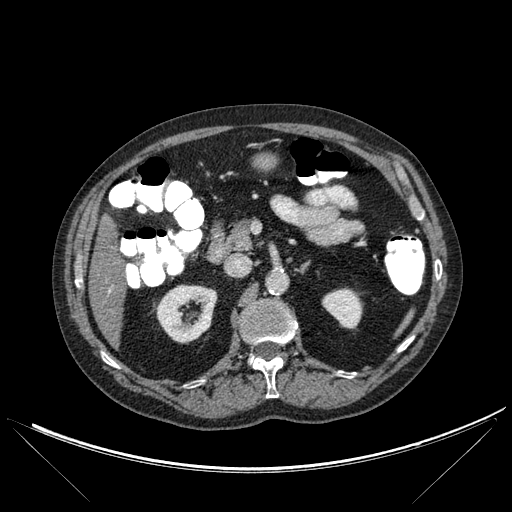 Liver; CT slice; 512x512
2 kidney regions are located at (157, 285, 216, 342), (322, 289, 361, 327). The liver is located at (89, 216, 127, 346). 7 bone regions are located at (249, 356, 284, 397), (337, 371, 355, 378), (397, 336, 413, 351), (435, 259, 441, 279), (102, 352, 118, 367), (186, 380, 203, 387), (240, 301, 297, 344).